Image size 512x512 | Computed tomography 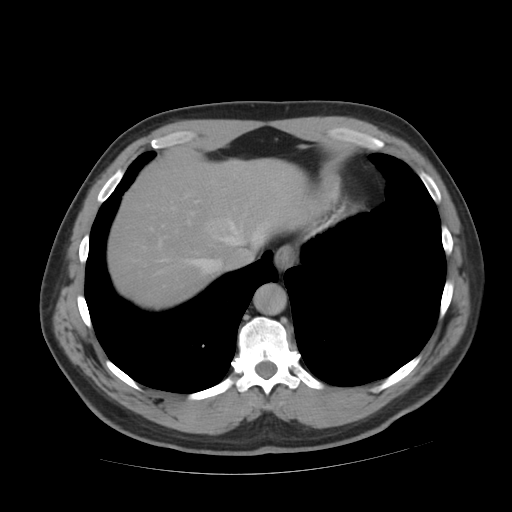
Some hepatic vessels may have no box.
hepatic_vessel:
  - [156,259,167,261]
  - [253,222,268,242]
  - [178,258,221,273]
  - [219,236,239,243]
  - [227,220,235,232]
  - [155,268,167,274]